Slice 394/751; CT image 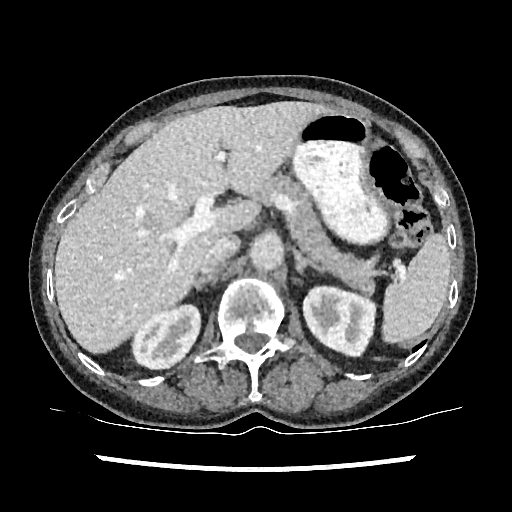
<segmentation>
  <liver>[56,102,330,351]</liver>
  <kidney>[134,306,199,371], [304,287,374,355]</kidney>
</segmentation>